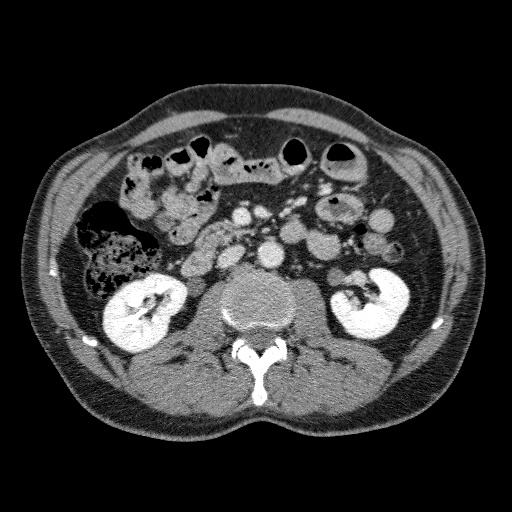
CT
kidney:
  - {"x1": 331, "y1": 269, "x2": 408, "y2": 338}
  - {"x1": 104, "y1": 274, "x2": 186, "y2": 351}